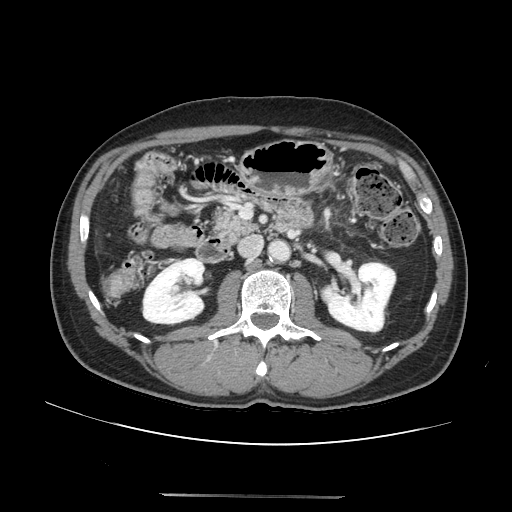
CT image, 512x512
<segmentation>
  <pancreas>[210,207,258,244]</pancreas>
</segmentation>